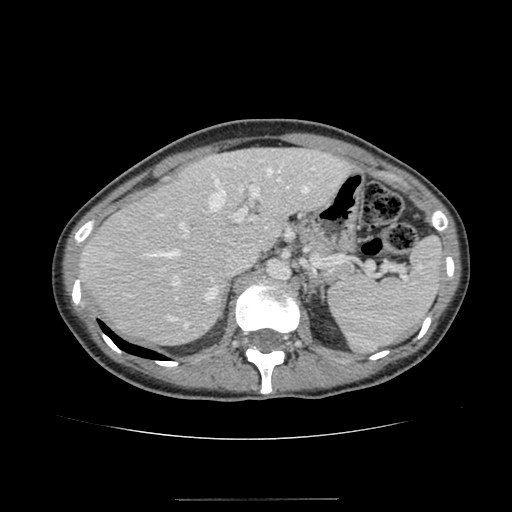 CT image
The liver appears at x1=81 y1=148 x2=356 y2=345.